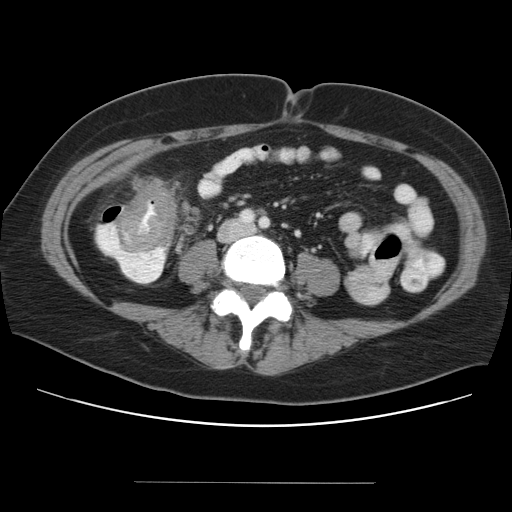
CT; 512x512
The colon tumor lies within x1=122, y1=180, x2=174, y2=250.